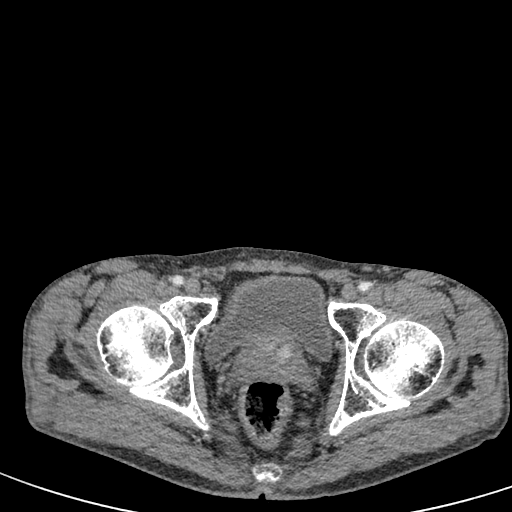 CT image
Segmented structures:
• urinary bladder: region(205, 273, 332, 363)